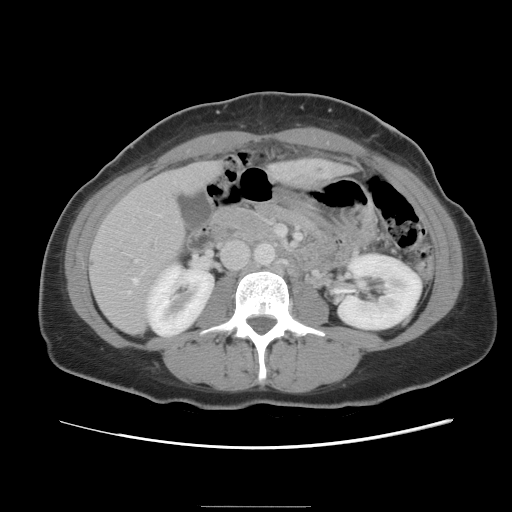

CT. 512x512.
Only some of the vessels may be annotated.
2 hepatic vessel regions appear at [127, 291, 129, 293], [132, 278, 137, 282]. The liver tumor lies within [291, 164, 326, 186].